Image size 512x512, CT 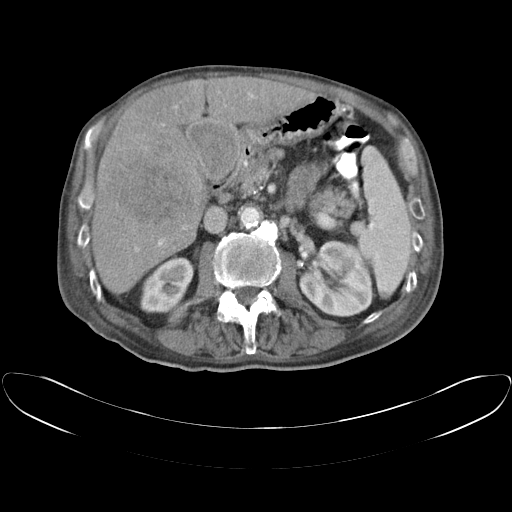

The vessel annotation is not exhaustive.
<segmentation>
  <hepatic_vessel>182:226:186:229, 162:123:163:125, 173:105:177:112, 248:92:255:99, 135:247:138:251, 157:238:165:246, 223:101:226:107</hepatic_vessel>
  <liver_tumor>107:144:196:233</liver_tumor>
</segmentation>